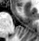

MR; Image size 39x41; Medial temporal lobe
Anterior hippocampus = [x1=17, y1=6, x2=21, y2=9].